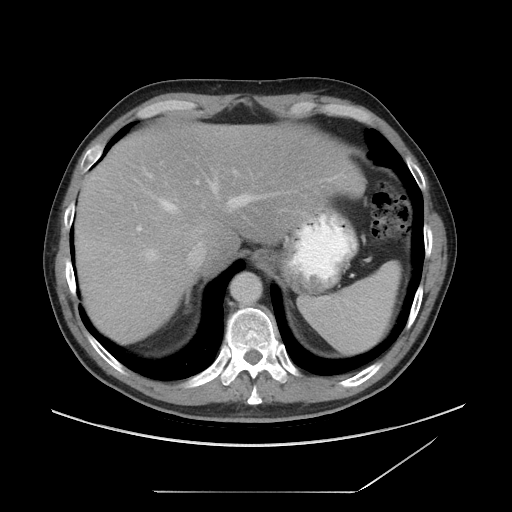 Liver, CT image
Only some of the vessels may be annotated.
3 hepatic vessel regions are bounded by [162, 206, 172, 212], [211, 184, 215, 191], [230, 196, 249, 206].